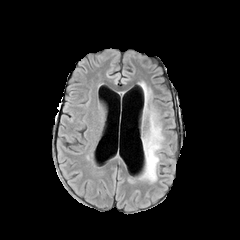
FLAIR MR.
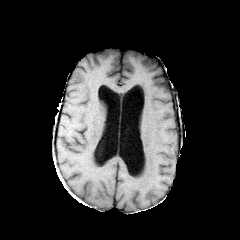
Same slice, T1-weighted magnetic resonance.
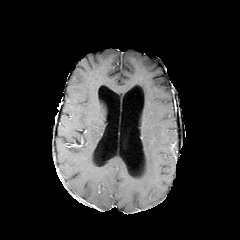
Post-contrast T1-weighted MRI of the same slice.
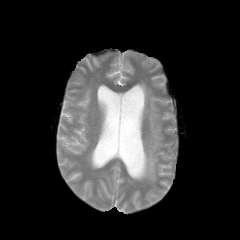
T2-weighted MRI of the same slice.
<segmentation>
  <edema>rect(139, 82, 163, 181)</edema>
</segmentation>